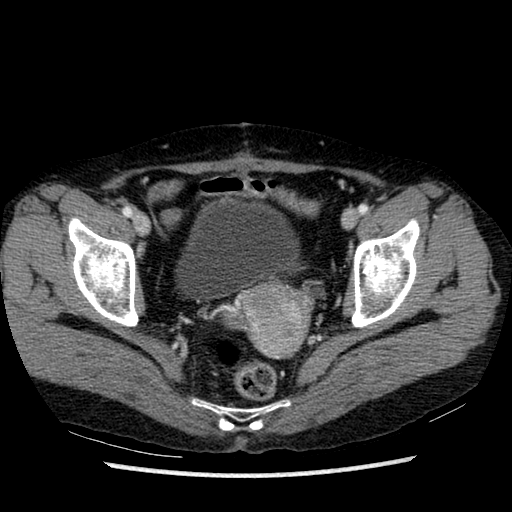
CT slice, Pelvis, 512x512

Urinary bladder = (x1=174, y1=194, x2=309, y2=300).